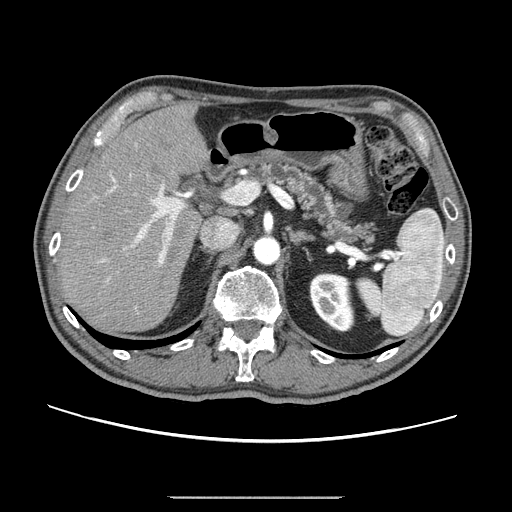
CT scan slice, Abdomen
Findings:
• pancreas: x1=248 y1=163 x2=375 y2=243